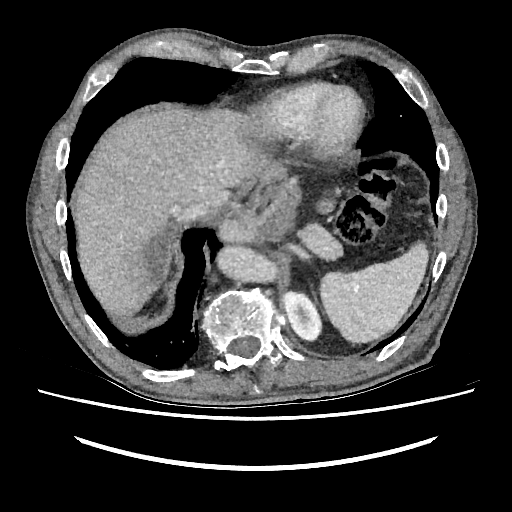 CT image.
Findings:
• liver lesion: bbox(123, 217, 175, 294); bbox(240, 134, 253, 147)
• liver: bbox(75, 109, 285, 318)
• kidney: bbox(284, 292, 320, 339)